FLAIR magnetic resonance.
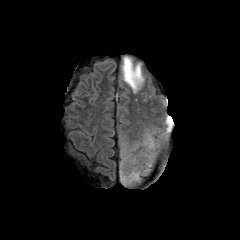
T1-weighted magnetic resonance.
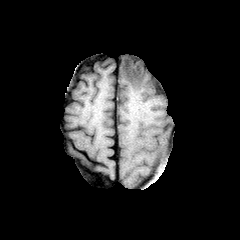
Post-contrast T1-weighted MRI.
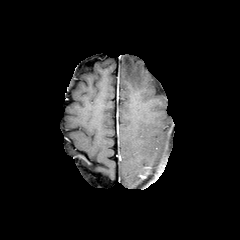
T2-weighted magnetic resonance.
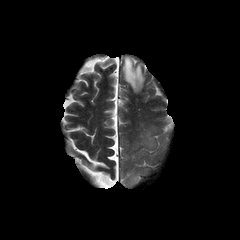
<segmentation>
  <edema>(x1=121, y1=56, x2=145, y2=91)</edema>
</segmentation>